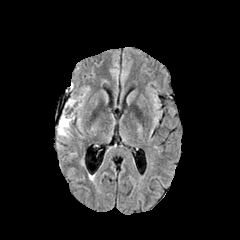
FLAIR MR.
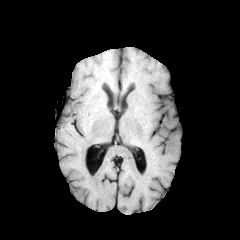
T1-weighted MR image.
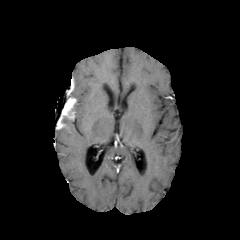
Post-contrast T1-weighted MR image.
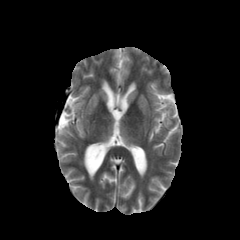
Same slice, T2-weighted MR.
The edema lies within [56, 112, 82, 145]. The enhancing tumor appears at [58, 97, 75, 129]. The non-enhancing tumor core appears at [58, 108, 75, 133].